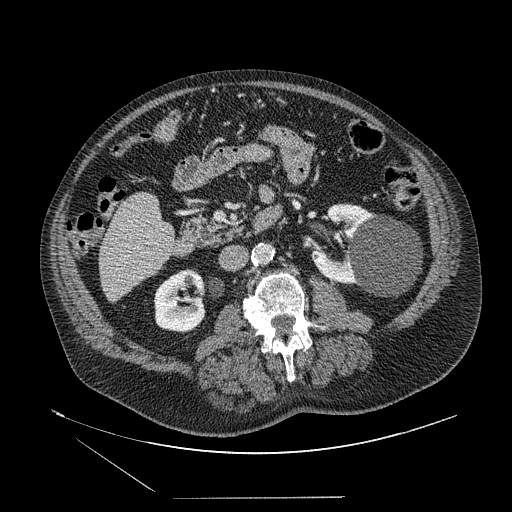
Abdomen | CT slice
Pancreas: (185,215,236,248).